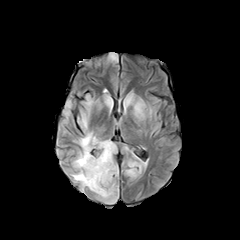
FLAIR MR.
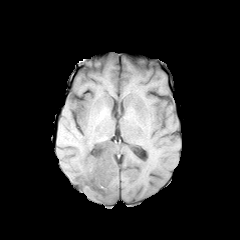
T1-weighted MRI of the same slice.
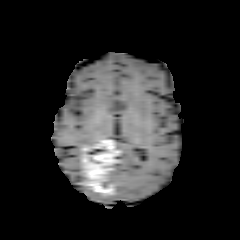
Post-contrast T1-weighted MRI.
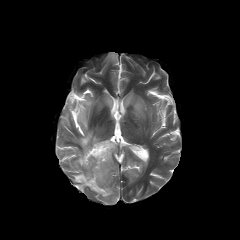
Same slice, T2-weighted magnetic resonance.
Head.
2 non-enhancing tumor core regions are located at (x1=82, y1=140, x2=105, y2=155), (x1=100, y1=170, x2=113, y2=195). 4 edema regions are located at (x1=72, y1=153, x2=84, y2=182), (x1=78, y1=100, x2=91, y2=126), (x1=80, y1=132, x2=97, y2=147), (x1=104, y1=170, x2=114, y2=185). The enhancing tumor lies within (x1=82, y1=140, x2=115, y2=195).